240x240 px; Slice 131 of 155
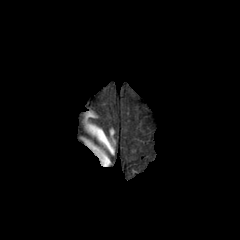
FLAIR MR.
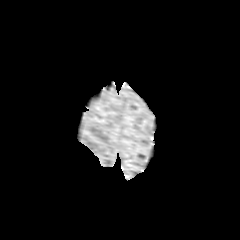
T1-weighted magnetic resonance of the same slice.
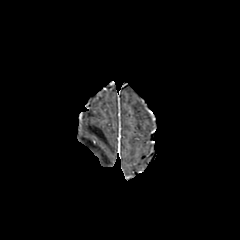
Post-contrast T1-weighted magnetic resonance of the same slice.
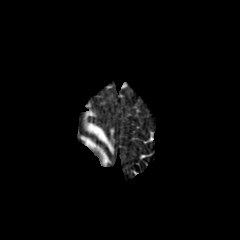
T2-weighted MR image.
Edema — rect(82, 138, 110, 166); rect(85, 111, 115, 154).